CT scan slice | Slice index 581 | Liver
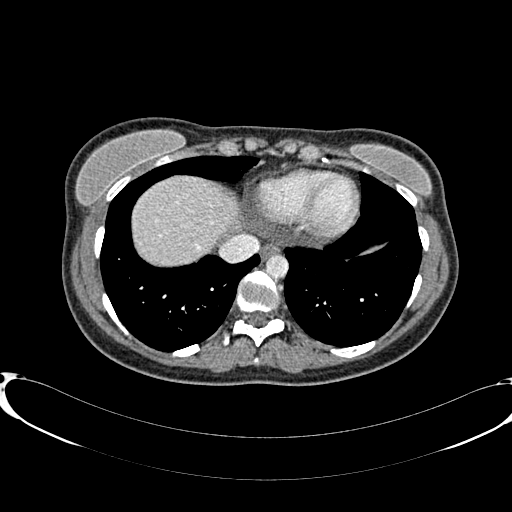

Liver — l=133, t=177, r=237, b=265.